CT slice, Slice index 38
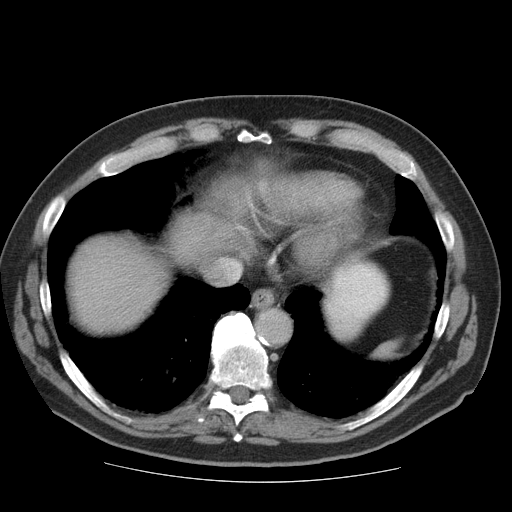 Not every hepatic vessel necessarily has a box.
hepatic_vessel:
  - bbox=[207, 259, 229, 283]